Image width 240 mm; Image size 240x240; Head
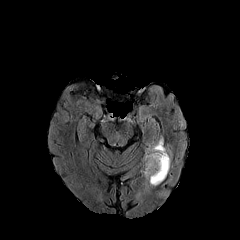
FLAIR magnetic resonance.
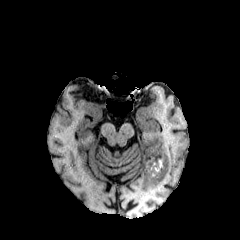
T1-weighted MR.
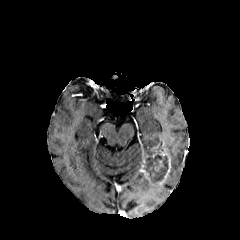
Post-contrast T1-weighted MRI.
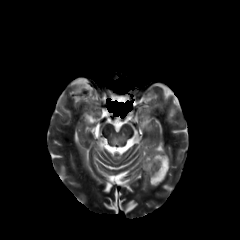
T2-weighted MR image.
Edema = box(150, 134, 165, 155).
Non-enhancing tumor core = box(145, 156, 167, 183).
Enhancing tumor = box(154, 159, 163, 171); box(157, 148, 171, 185); box(139, 157, 150, 180).